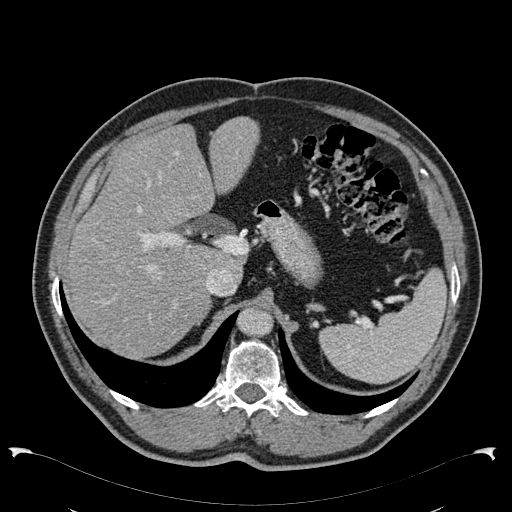

CT image
2 liver regions are located at (left=210, top=117, right=258, bottom=193), (left=66, top=123, right=243, bottom=356).